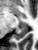
Magnetic resonance, Medial temporal lobe, 38x50
<segmentation>
  <anterior_hippocampus>23, 23, 26, 24</anterior_hippocampus>
  <posterior_hippocampus>13, 25, 27, 40</posterior_hippocampus>
</segmentation>